Slice index 75, Image size 240x240
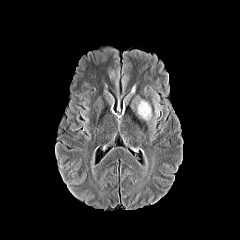
FLAIR MRI.
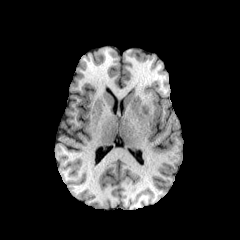
T1-weighted MRI.
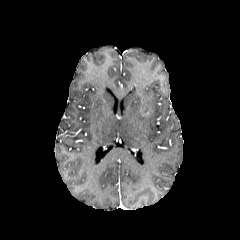
Post-contrast T1-weighted MR image.
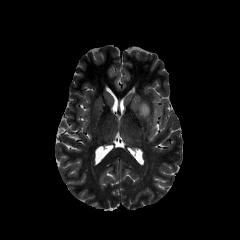
T2-weighted MR.
The edema is located at box(136, 94, 162, 125).